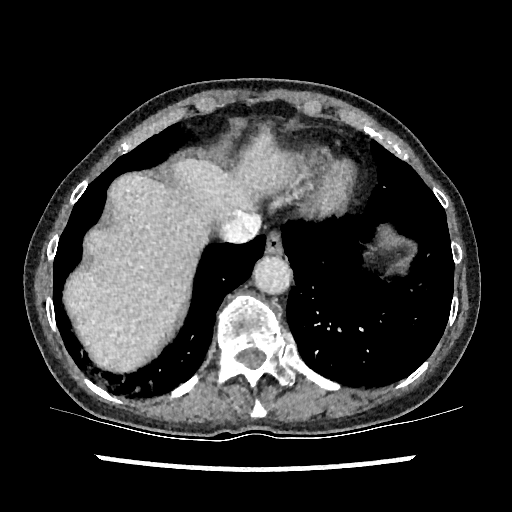

CT scan slice
Liver = rect(65, 138, 286, 370).